Slice index 370 | Field of view 381 mm wide, 0.80 mm slice spacing | CT slice
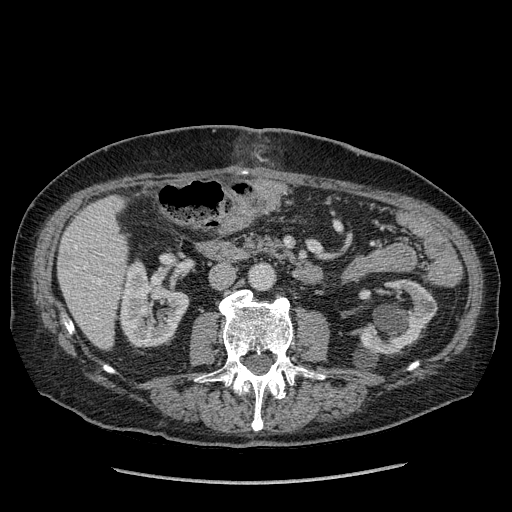

Annotated regions:
- kidney: l=361, t=290, r=370, b=298; l=120, t=262, r=188, b=346; l=360, t=280, r=437, b=353
- liver: l=58, t=197, r=126, b=349